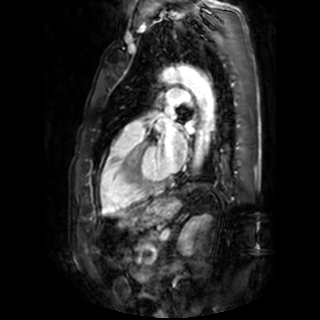
MRI slice. Heart.

2 left atrium regions are bounded by 186 123 194 133, 156 118 186 170.